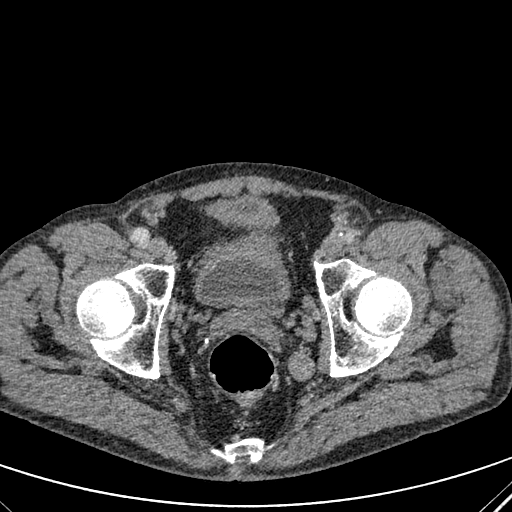
Image size 512x512, CT image

Urinary bladder: (left=201, top=254, right=281, bottom=300).